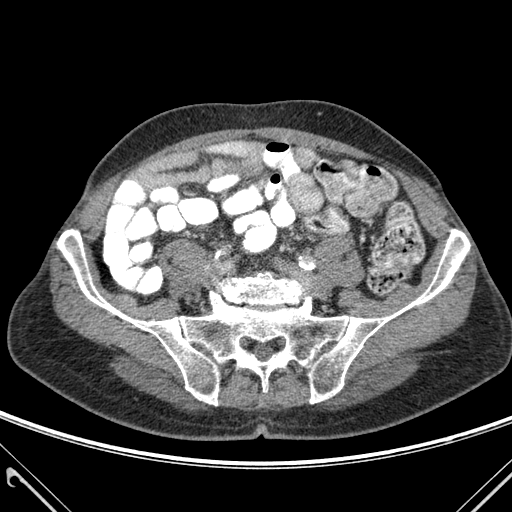 CT slice.
The bone is at {"x1": 57, "y1": 229, "x2": 470, "y2": 405}.